Field of view 240x240 mm
FLAIR MR image.
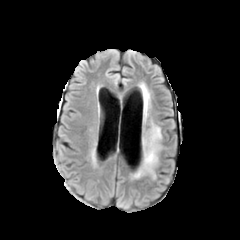
T1-weighted MR.
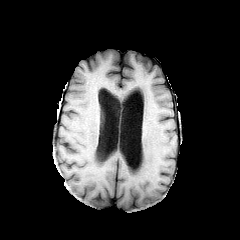
Post-contrast T1-weighted magnetic resonance.
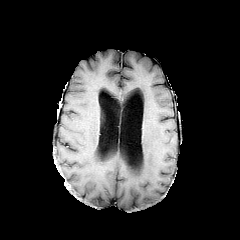
T2-weighted magnetic resonance.
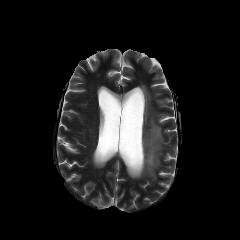
edema: 131 122 162 178, 139 83 151 124